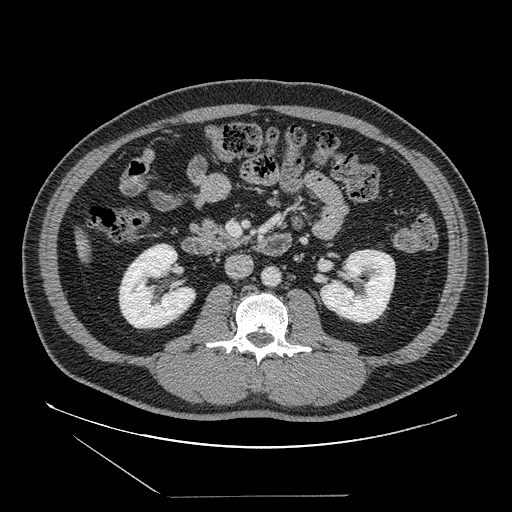 512x512; CT image
- pancreas: 189, 217, 235, 253